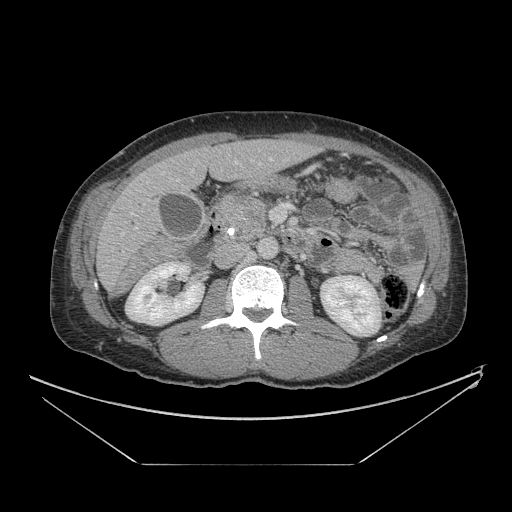 CT slice
The pancreas is at (215,188,274,242). The pancreatic tumor appears at (237,198,250,211).